FLAIR magnetic resonance.
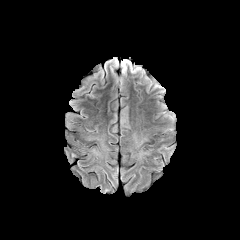
T1-weighted MR image.
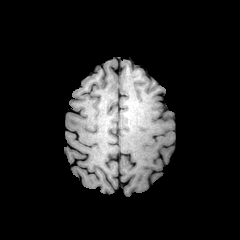
Post-contrast T1-weighted MR image.
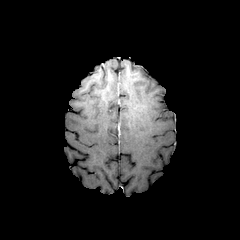
T2-weighted MRI.
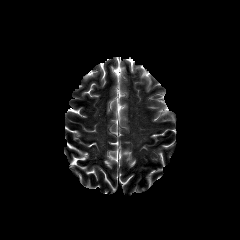
<segmentation>
  <edema>[x1=161, y1=104, x2=171, y2=117]</edema>
</segmentation>